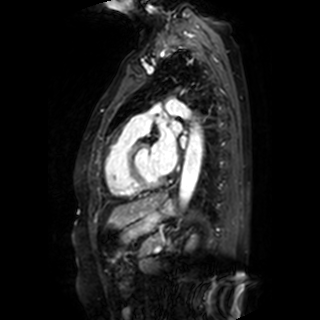
Heart | MR

<segmentation>
  <left_atrium>rect(172, 121, 181, 130); rect(180, 136, 186, 147); rect(152, 131, 176, 172)</left_atrium>
</segmentation>